FLAIR MR.
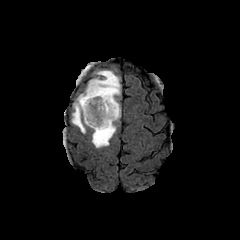
T1-weighted MRI.
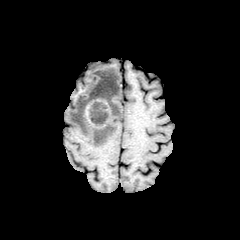
Post-contrast T1-weighted MR.
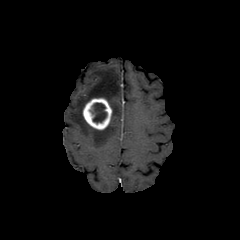
T2-weighted MRI.
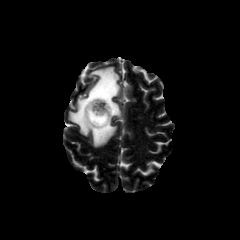
240x240.
The enhancing tumor appears at (left=82, top=98, right=112, bottom=130). The non-enhancing tumor core lies within (left=93, top=103, right=106, bottom=122). The edema is at (left=69, top=67, right=121, bottom=148).